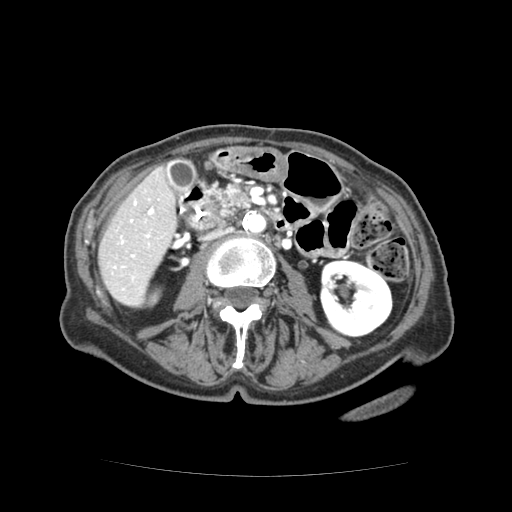

CT. 512x512 px.
The pancreatic tumor is at [234, 192, 246, 201]. The pancreas lies within [210, 184, 250, 216].